Lung | 512x512 px | CT image 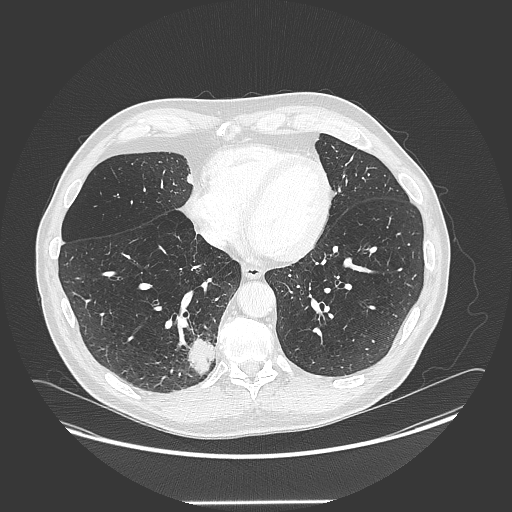 Findings:
* lung tumor: left=188, top=339, right=214, bottom=374